Head
FLAIR MR image.
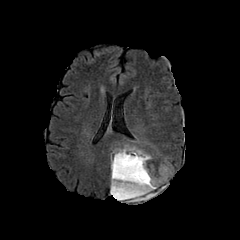
T1-weighted magnetic resonance.
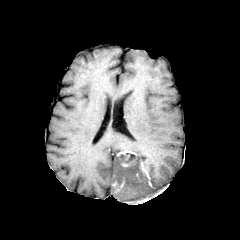
Post-contrast T1-weighted MRI.
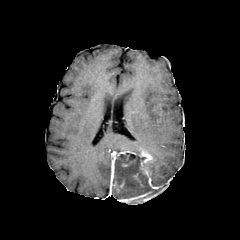
T2-weighted MRI.
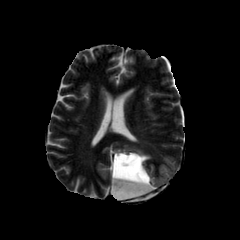
4 enhancing tumor regions appear at x1=140 y1=152 x2=150 y2=162, x1=144 y1=170 x2=157 y2=189, x1=118 y1=192 x2=153 y2=201, x1=110 y1=152 x2=117 y2=193. 3 edema regions are located at x1=114 y1=145 x2=143 y2=153, x1=144 y1=160 x2=156 y2=185, x1=125 y1=180 x2=147 y2=193. The non-enhancing tumor core is located at x1=111 y1=151 x2=159 y2=199.